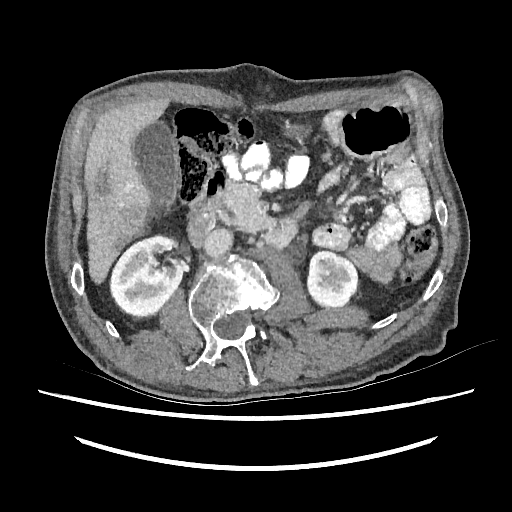

Liver | CT scan slice
Kidney: (left=111, top=236, right=185, bottom=315), (left=308, top=251, right=357, bottom=306).
Liver lesion: (left=108, top=237, right=128, bottom=252), (left=94, top=162, right=144, bottom=234).
Liver: (left=85, top=99, right=168, bottom=283).